Slice 76/155; 240x240; Brain
FLAIR magnetic resonance.
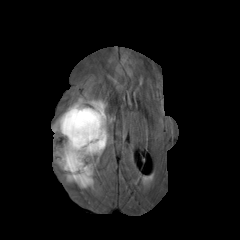
T1-weighted MRI.
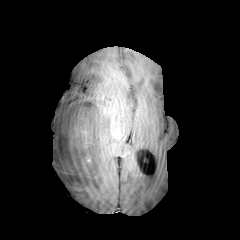
Post-contrast T1-weighted MR.
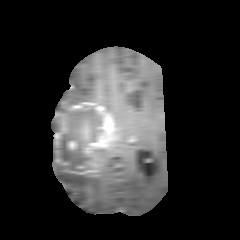
T2-weighted MRI.
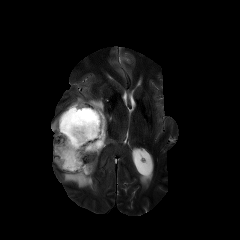
non-enhancing tumor core: (x1=55, y1=109, x2=95, y2=174) | enhancing tumor: (x1=68, y1=102, x2=113, y2=173), (x1=68, y1=141, x2=78, y2=149), (x1=55, y1=114, x2=68, y2=145) | edema: (x1=51, y1=86, x2=107, y2=133), (x1=62, y1=173, x2=95, y2=188)